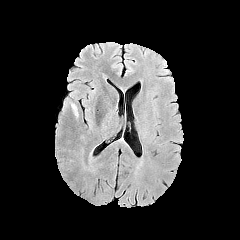
FLAIR magnetic resonance.
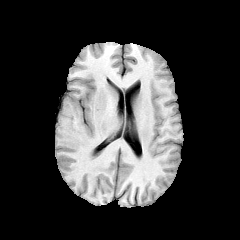
T1-weighted MR image of the same slice.
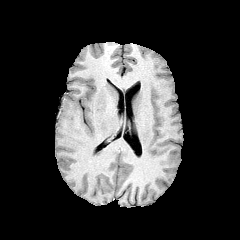
Post-contrast T1-weighted magnetic resonance.
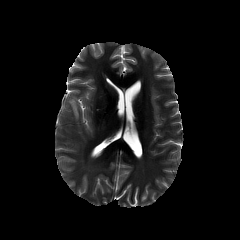
T2-weighted magnetic resonance of the same slice.
Head
edema:
  - bbox(66, 98, 78, 118)